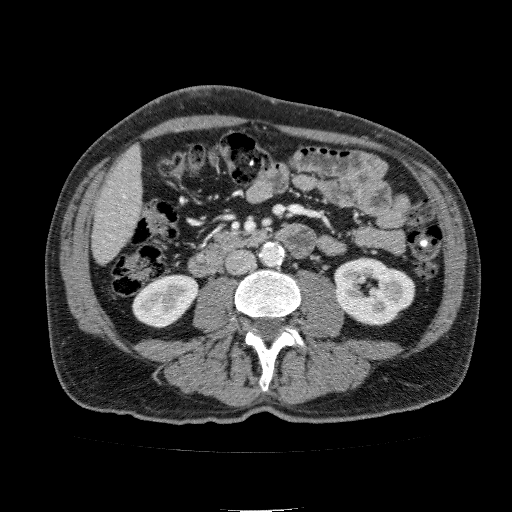
CT image. Kidney — [335,259,413,324], [133,276,197,326].
Liver — [92,145,143,265].